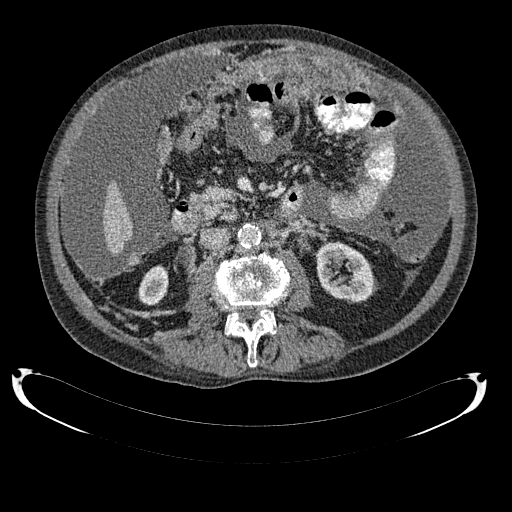
CT image. 512x512 px.

{"liver": ["[103, 180, 131, 254]"], "kidney": ["[316, 242, 373, 301]", "[139, 266, 167, 304]"]}